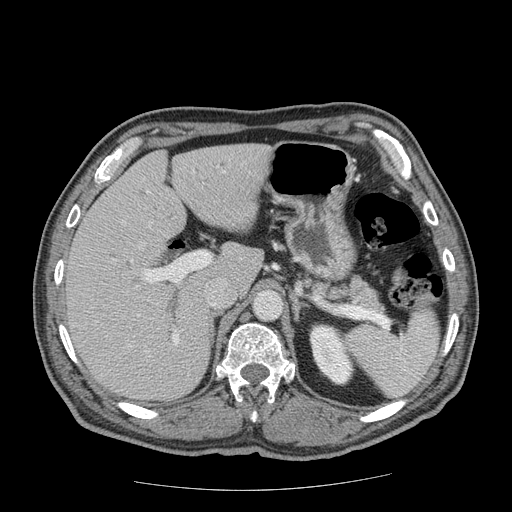

CT scan slice
Pancreas: bounding box {"x1": 300, "y1": 271, "x2": 386, "y2": 320}.